Field of view 240 mm wide, 1.00 mm slice spacing; Image size 240x240
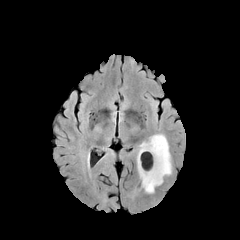
FLAIR magnetic resonance.
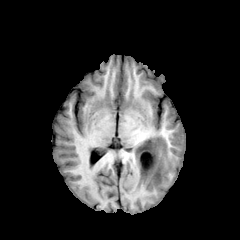
Same slice, T1-weighted MRI.
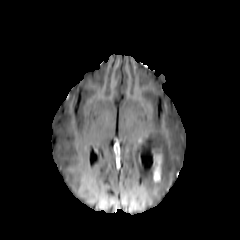
Post-contrast T1-weighted magnetic resonance of the same slice.
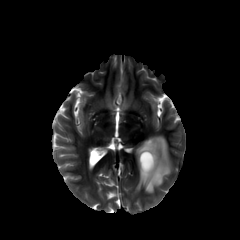
T2-weighted MRI of the same slice.
<segmentation>
  <enhancing_tumor>(153, 155, 161, 182)</enhancing_tumor>
  <edema>(136, 134, 172, 193)</edema>
</segmentation>